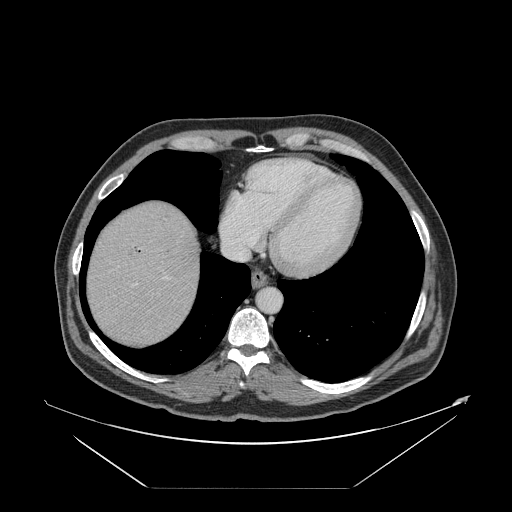

Computed tomography
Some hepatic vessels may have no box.
Annotated regions:
- hepatic vessel: x1=221 y1=229 x2=254 y2=260, x1=132 y1=284 x2=137 y2=286, x1=163 y1=276 x2=168 y2=279